FLAIR MR image.
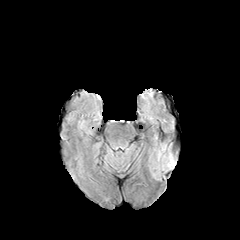
T1-weighted MR.
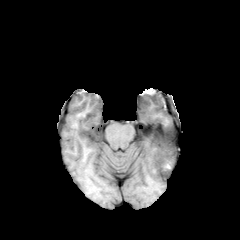
Post-contrast T1-weighted MR image.
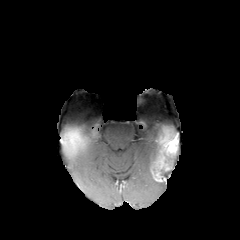
T2-weighted MRI.
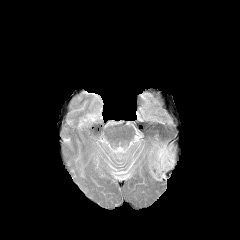
Head
<segmentation>
  <edema>l=150, t=143, r=167, b=170</edema>
  <non-enhancing_tumor_core>l=151, t=144, r=179, b=181</non-enhancing_tumor_core>
  <enhancing_tumor>l=168, t=140, r=176, b=152</enhancing_tumor>
</segmentation>